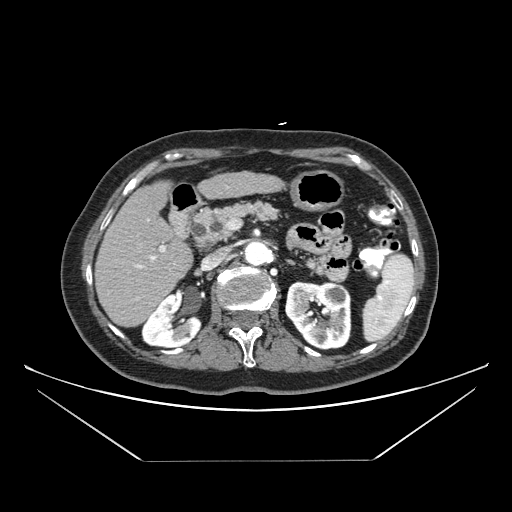

CT slice
{
  "pancreas": [
    "[x1=187, y1=201, x2=280, y2=252]"
  ]
}